Field of view 458x458 mm | CT slice | Abdomen | Slice 22/93 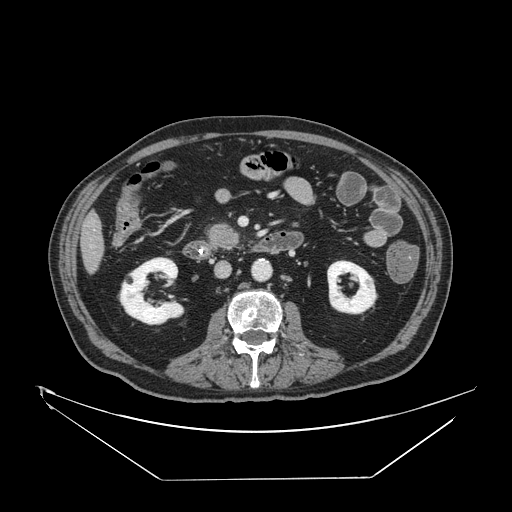
<segmentation>
  <pancreas>203 220 242 253</pancreas>
  <pancreatic_tumor>209 223 238 247</pancreatic_tumor>
</segmentation>